Liver; CT slice
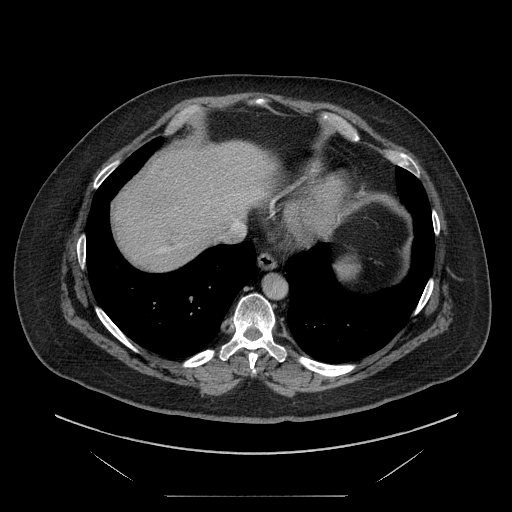 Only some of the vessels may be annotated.
The hepatic vessel appears at [220, 218, 244, 241].